Slice 97 of 155. Brain. Image width 240 mm.
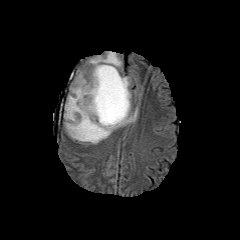
FLAIR MRI.
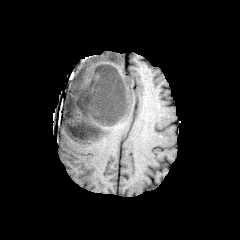
T1-weighted MRI.
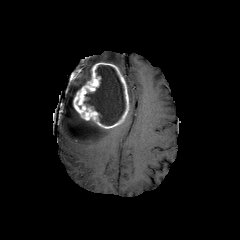
Post-contrast T1-weighted MR.
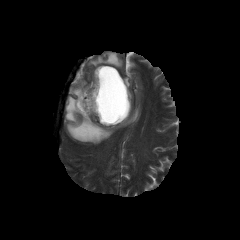
T2-weighted MR.
{"non-enhancing_tumor_core": ["bbox=[85, 66, 125, 125]"], "enhancing_tumor": ["bbox=[73, 62, 129, 128]", "bbox=[73, 67, 83, 84]"], "edema": ["bbox=[64, 51, 138, 144]"]}